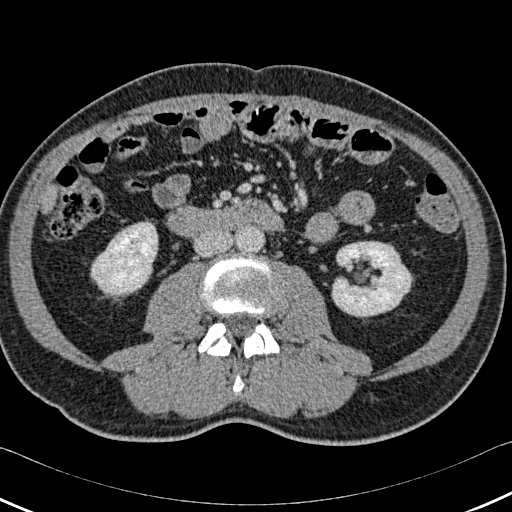
512x512. Abdomen. CT scan slice.

<segmentation>
  <bone>box(244, 323, 279, 357); box(202, 256, 275, 314); box(198, 323, 230, 355); box(233, 375, 243, 393)</bone>
  <kidney>box(91, 222, 157, 294); box(332, 242, 410, 315)</kidney>
</segmentation>